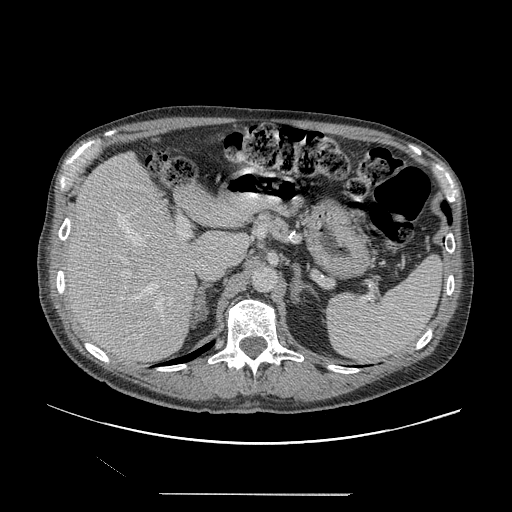

512x512 | Computed tomography
The pancreas is bounded by <bbox>252, 209, 296, 243</bbox>.